Image width 240 mm
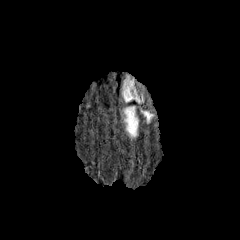
FLAIR magnetic resonance.
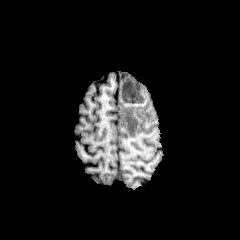
T1-weighted magnetic resonance.
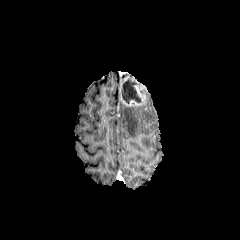
Same slice, post-contrast T1-weighted MR.
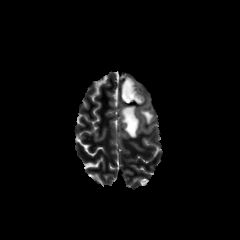
Same slice, T2-weighted magnetic resonance.
2 edema regions appear at 141 109 153 124, 121 107 138 138. The enhancing tumor appears at 120 75 146 106. The non-enhancing tumor core is at 122 78 141 103.